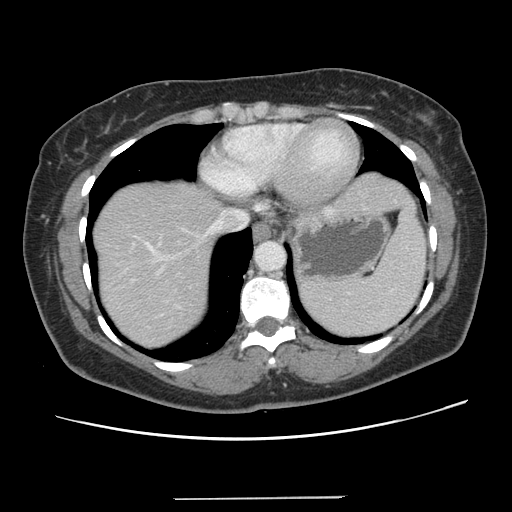
CT image | Image size 512x512 | Liver
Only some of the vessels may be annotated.
hepatic vessel: <box>210,224,215,229</box>, <box>145,243,154,252</box>